CT slice, Slice index 13 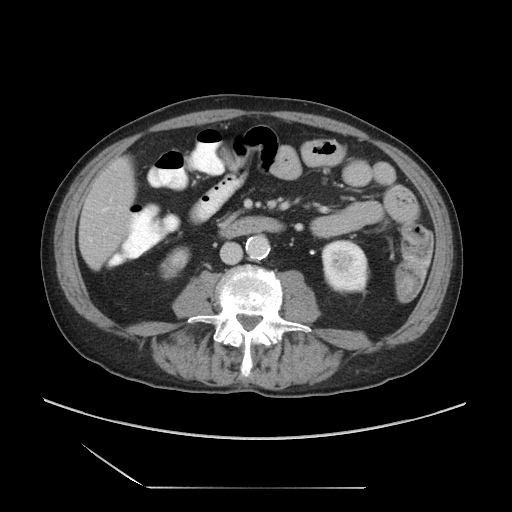

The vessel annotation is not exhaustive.
{"hepatic_vessel": ["bbox=[88, 237, 91, 240]", "bbox=[102, 207, 107, 211]"]}